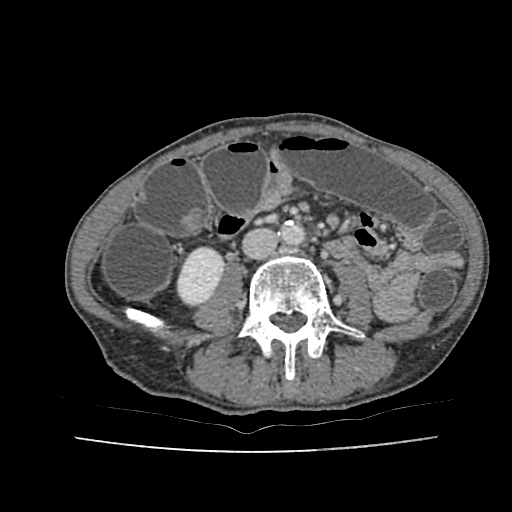
Computed tomography, 512x512, Abdomen
kidney:
  - bbox=[178, 248, 223, 303]